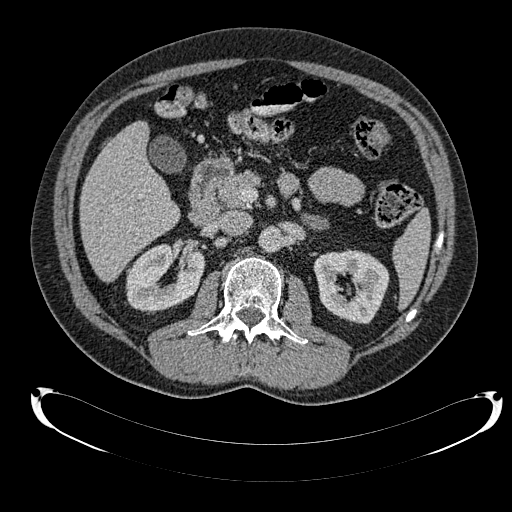

Abdomen; CT image
{"liver": ["x1=80 y1=122 x2=180 y2=281"], "kidney": ["x1=314 y1=251 x2=388 y2=322", "x1=127 y1=245 x2=204 y2=310"]}